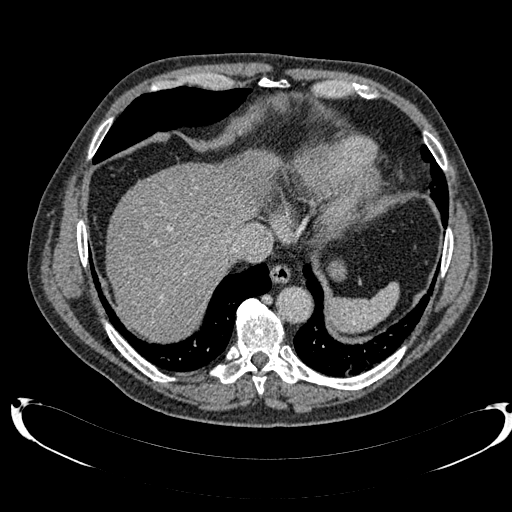
Image size 512x512, CT image
Segmented structures:
* liver: (106,150,280,339)